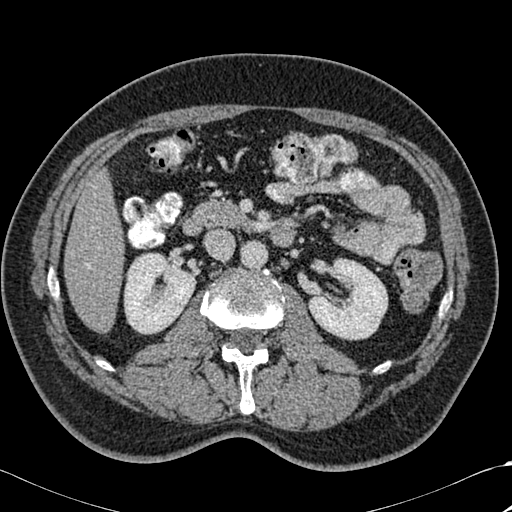
Abdomen; Computed tomography

Bone: x1=48, y1=277, x2=58, y2=297; x1=222, y1=343, x2=268, y2=413; x1=200, y1=270, x2=283, y2=332; x1=99, y1=361, x2=111, y2=370.
Liver: x1=65, y1=174, x2=123, y2=331.
Kidney: x1=124, y1=253, x2=195, y2=333; x1=309, y1=259, x2=387, y2=339.